FLAIR MR image.
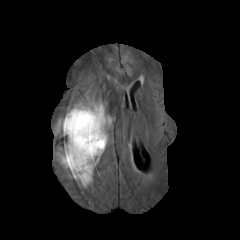
T1-weighted magnetic resonance.
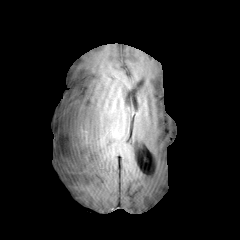
Post-contrast T1-weighted magnetic resonance.
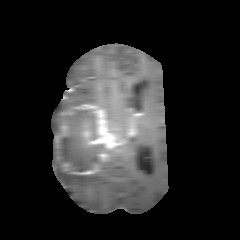
T2-weighted MR.
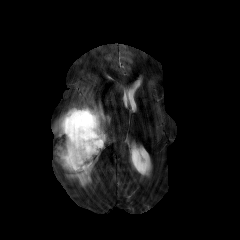
240x240.
Non-enhancing tumor core at [x1=53, y1=109, x2=104, y2=176].
Enhancing tumor at [x1=73, y1=164, x2=98, y2=174], [x1=61, y1=125, x2=67, y2=134], [x1=75, y1=104, x2=113, y2=161].
Edema at [x1=65, y1=87, x2=105, y2=111], [x1=65, y1=172, x2=92, y2=187], [x1=107, y1=114, x2=114, y2=127].